512x512 px. Image width 392 mm. CT image.

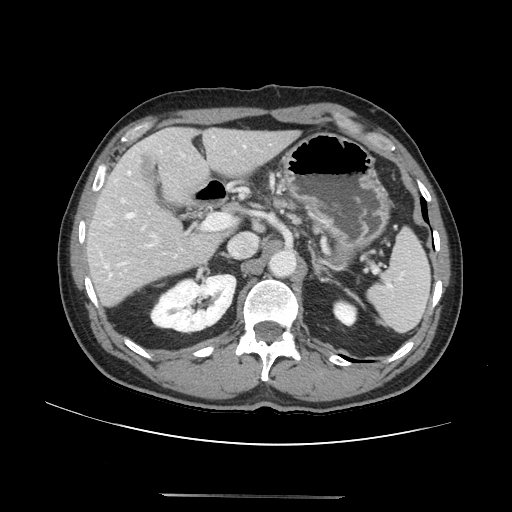
Pancreas = [269, 196, 293, 207], [312, 224, 323, 235].